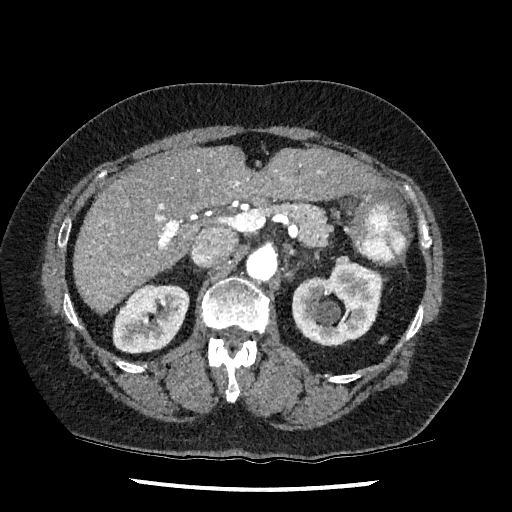 Computed tomography

2 kidney regions are bounded by left=113, top=285, right=188, bottom=352; left=292, top=257, right=381, bottom=344. The liver is bounded by left=74, top=146, right=389, bottom=312.